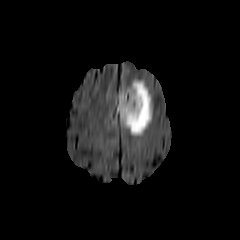
FLAIR MR image.
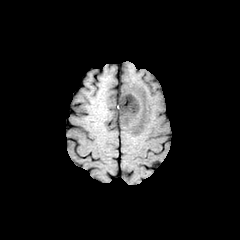
T1-weighted magnetic resonance of the same slice.
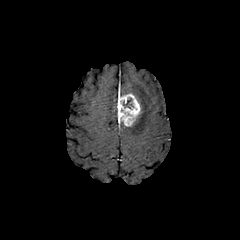
Post-contrast T1-weighted MR image.
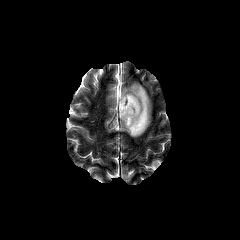
T2-weighted MR image.
Brain
The edema is located at box(123, 80, 152, 136). The enhancing tumor is located at box(117, 84, 141, 126). The non-enhancing tumor core appears at box(121, 87, 134, 95).